FLAIR MR image.
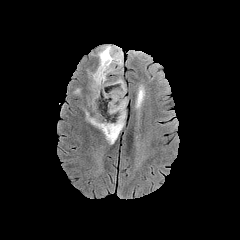
T1-weighted MR.
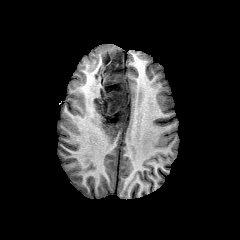
Post-contrast T1-weighted MR image.
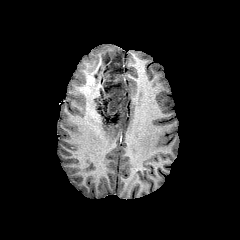
T2-weighted MR.
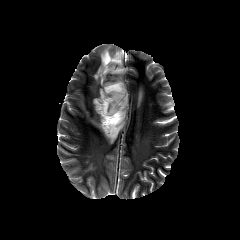
Head. 240x240.
non-enhancing_tumor_core:
  - l=96, t=83, r=125, b=127
  - l=97, t=52, r=121, b=73
edema:
  - l=96, t=45, r=123, b=69
  - l=135, t=87, r=144, b=107
  - l=85, t=68, r=127, b=144